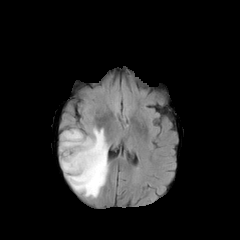
FLAIR MR image.
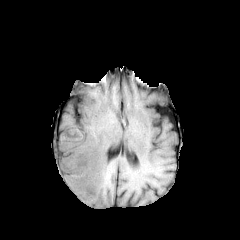
T1-weighted MRI.
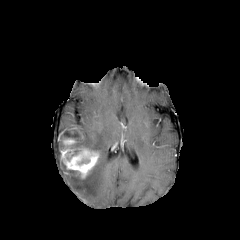
Post-contrast T1-weighted MR image.
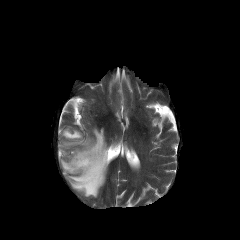
T2-weighted magnetic resonance.
The enhancing tumor lies within region(59, 138, 100, 179). The edema lies within region(61, 128, 109, 197).